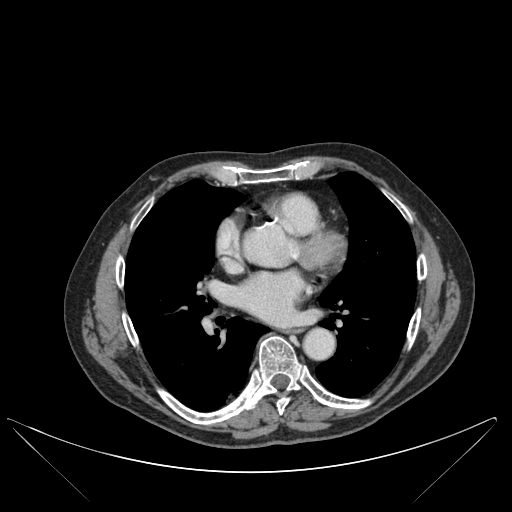 Computed tomography.

<segmentation>
  <lung>x1=316, y1=172, x2=415, y2=397; x1=125, y1=179, x2=268, y2=410</lung>
  <bone>x1=132, y1=214, x2=142, y2=224; x1=397, y1=201, x2=409, y2=216; x1=220, y1=162, x2=307, y2=182; x1=115, y1=256, x2=124, y2=286; x1=407, y1=308, x2=420, y2=346; x1=122, y1=314, x2=138, y2=345; x1=158, y1=336, x2=369, y2=424; x1=417, y1=254, x2=426, y2=279</bone>
</segmentation>